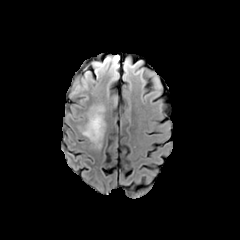
FLAIR MRI.
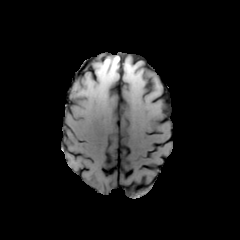
T1-weighted MR image.
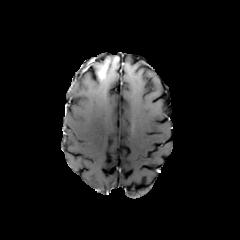
Same slice, post-contrast T1-weighted MRI.
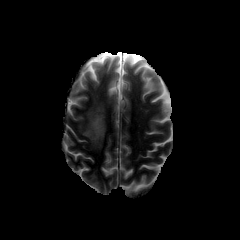
Same slice, T2-weighted magnetic resonance.
non-enhancing_tumor_core:
  - left=96, top=64, right=117, bottom=79
edema:
  - left=122, top=63, right=141, bottom=75
  - left=82, top=105, right=104, bottom=143
  - left=81, top=70, right=89, bottom=89
enhancing_tumor:
  - left=96, top=58, right=117, bottom=71